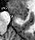 MR image. Hippocampus.
anterior_hippocampus:
  - {"x1": 9, "y1": 5, "x2": 27, "y2": 19}